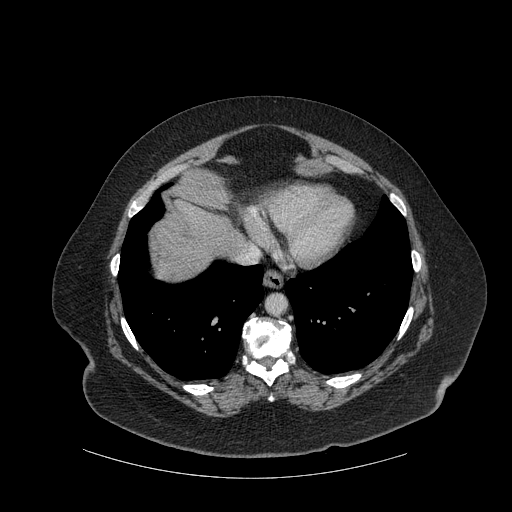

CT scan slice
Segmented structures:
• liver: 152 200 244 281
• bone: 121 318 137 349, 183 384 212 395, 391 194 405 215, 111 254 119 275, 327 374 360 387, 412 251 420 271, 243 356 288 385, 129 201 142 216, 398 307 413 338, 243 318 294 362
• lung: 118 184 263 379, 285 195 412 373